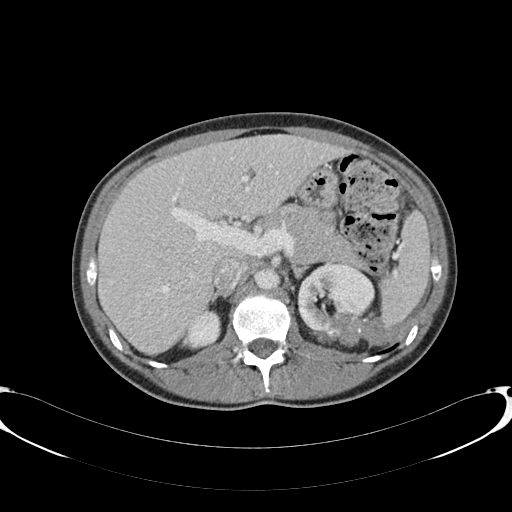
CT. Liver — [98, 136, 345, 353].
Kidney — [299, 263, 373, 345], [189, 312, 218, 345].